Brain. Slice 51 of 155. Field of view 240x240 mm.
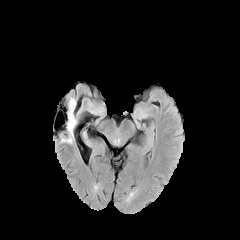
FLAIR magnetic resonance.
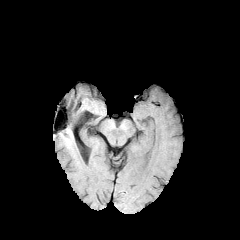
T1-weighted MR image.
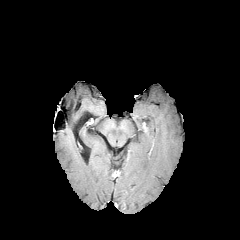
Post-contrast T1-weighted MR image of the same slice.
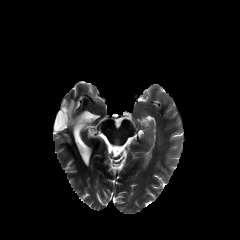
Same slice, T2-weighted MR.
Findings:
* edema: 67, 98, 78, 142